Abdomen, Image width 466 mm, CT, 512x512 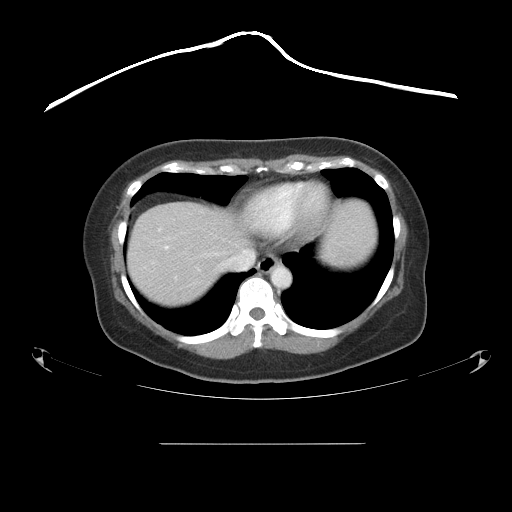 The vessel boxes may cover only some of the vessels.
Hepatic vessel at (174,277,176,279), (165,246,168,249), (159,228,161,231), (218,249,255,269), (197,268,198,270).